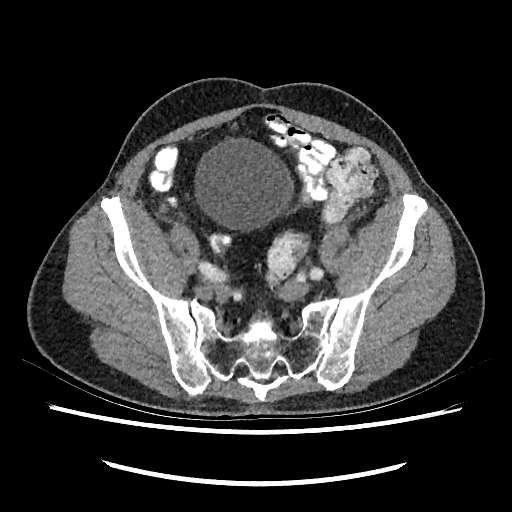 CT slice | Lower abdomen
<segmentation>
  <urinary_bladder>x1=194, y1=137, x2=293, y2=232</urinary_bladder>
</segmentation>